CT; 512x512
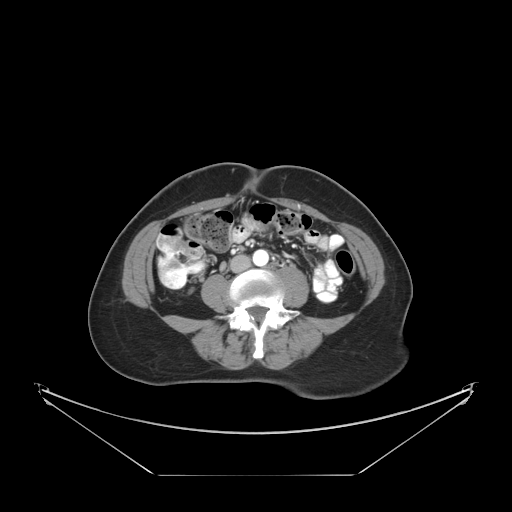
Colon tumor at x1=185, y1=258, x2=198, y2=268; x1=170, y1=241, x2=189, y2=255; x1=165, y1=259, x2=181, y2=269.